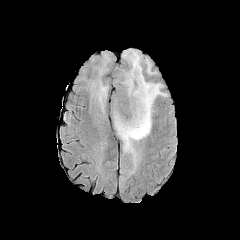
FLAIR MR image.
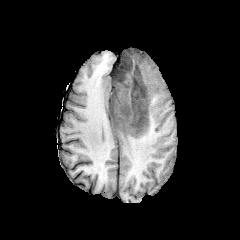
Same slice, T1-weighted MR.
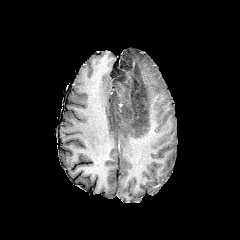
Post-contrast T1-weighted MR of the same slice.
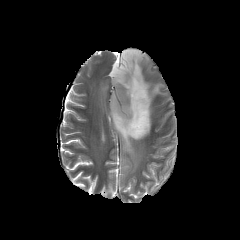
T2-weighted MR of the same slice.
Brain; 240x240
• edema: 113:49:166:173, 116:86:130:119, 145:58:155:74
• non-enhancing tumor core: 112:58:148:128